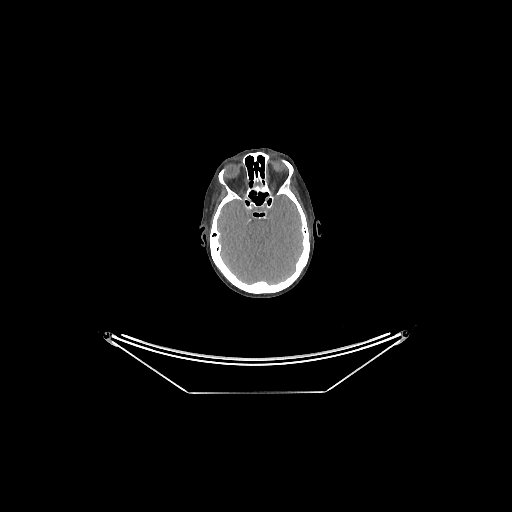
Computed tomography. 512x512. {
  "brain": [
    "l=251, t=178, r=264, b=189",
    "l=217, t=194, r=303, b=285"
  ]
}